FLAIR MR.
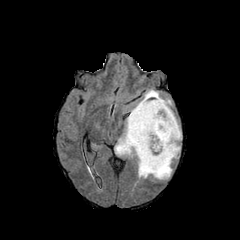
T1-weighted MR.
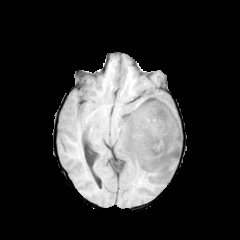
Post-contrast T1-weighted MRI.
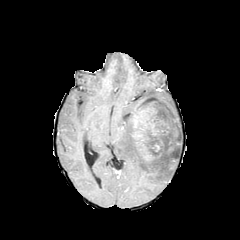
T2-weighted MR image.
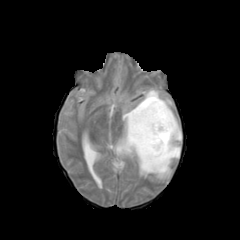
Head
Edema — [114,88,181,179].
Enhancing tumor — [131,108,155,144].
Non-enhancing tumor core — [129,96,179,161].